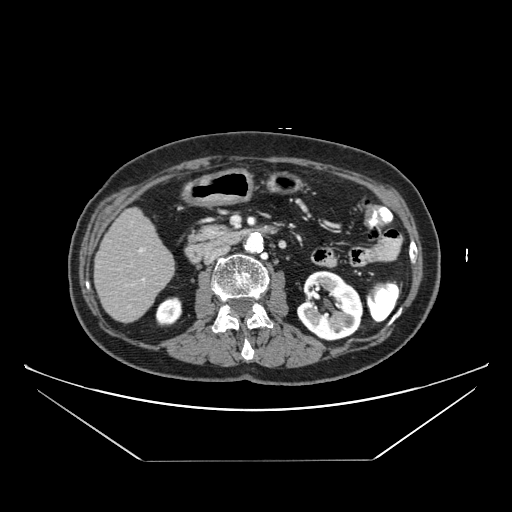 CT.
<segmentation>
  <pancreas>(left=188, top=223, right=228, bottom=242)</pancreas>
</segmentation>